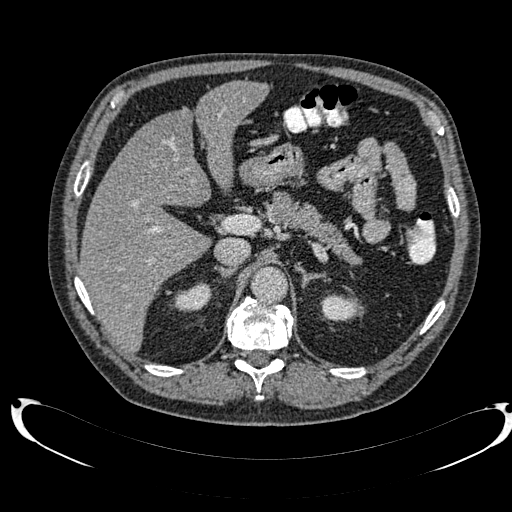
Computed tomography | 512x512
2 kidney regions appear at left=321, top=294, right=362, bottom=319; left=174, top=283, right=210, bottom=310. The liver is bounded by left=80, top=81, right=268, bottom=350. The hepatic lesion appears at left=143, top=112, right=186, bottom=162.